512x512 px. CT.

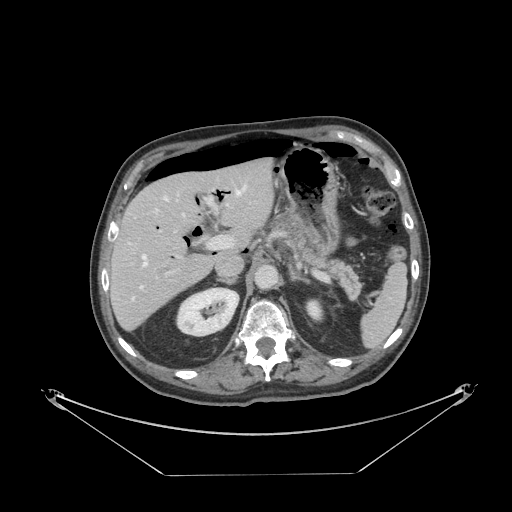
pancreas: [274,215,361,297]